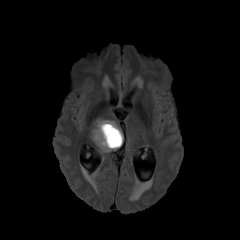
FLAIR magnetic resonance.
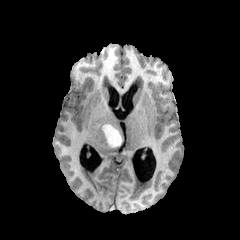
T1-weighted MR of the same slice.
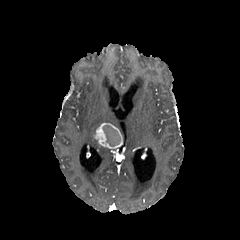
Same slice, post-contrast T1-weighted magnetic resonance.
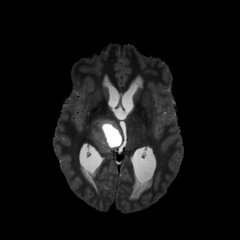
Same slice, T2-weighted MR image.
Brain.
• enhancing tumor: left=94, top=123, right=112, bottom=150
• edema: left=90, top=118, right=124, bottom=152
• non-enhancing tumor core: left=102, top=125, right=121, bottom=147